Computed tomography; Liver; Field of view 409x409 mm

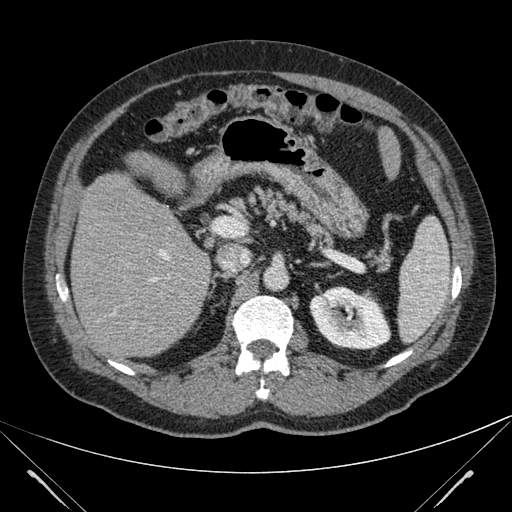
Liver: (left=68, top=173, right=208, bottom=367), (left=378, top=127, right=398, bottom=178), (left=126, top=152, right=182, bottom=193).
Kidney: (left=311, top=288, right=389, bottom=348).